Slice 60/77, Computed tomography 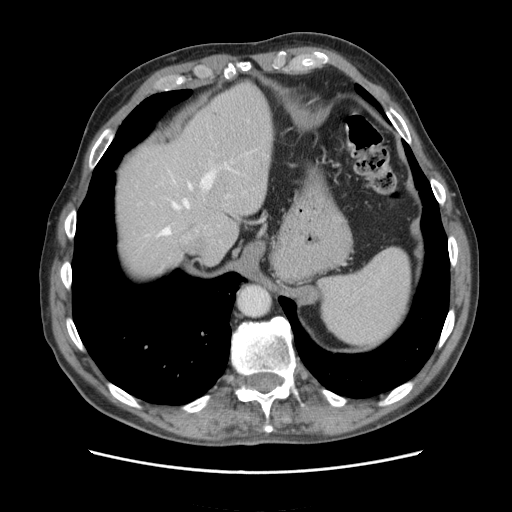 spleen:
  - (320, 249, 410, 346)